T2-weighted MR image.
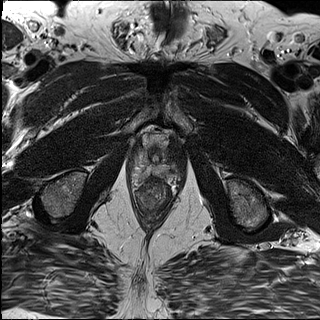
ADC MR image.
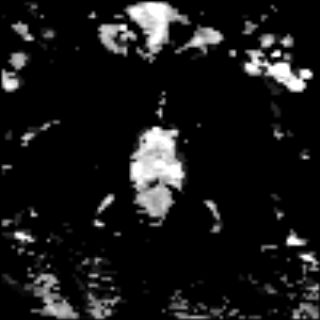
Prostate
<segmentation>
  <prostate_transition_zone>[136,143,168,176]</prostate_transition_zone>
</segmentation>